MRI slice
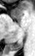

Annotated regions:
* posterior hippocampus: bbox(12, 38, 23, 50)